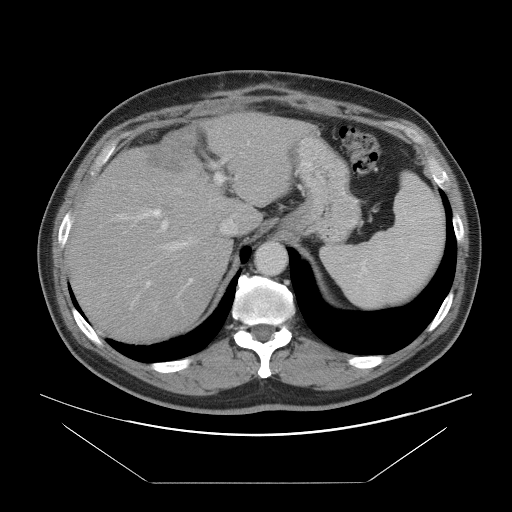

Abdomen; CT slice
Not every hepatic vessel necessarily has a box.
<segmentation>
  <hepatic_vessel>region(160, 221, 167, 230); region(132, 297, 136, 304); region(172, 241, 176, 242); region(235, 176, 237, 178); region(116, 214, 126, 219); region(187, 278, 192, 284); region(215, 172, 224, 182); region(178, 242, 184, 242); region(137, 209, 160, 218); region(182, 288, 183, 290); region(146, 281, 150, 285); region(210, 160, 224, 167)</hepatic_vessel>
  <liver_tumor>region(146, 131, 192, 170)</liver_tumor>
</segmentation>